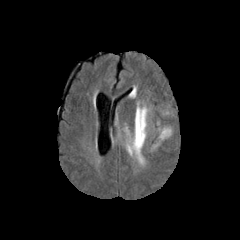
FLAIR magnetic resonance.
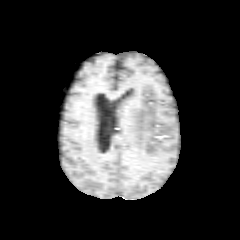
T1-weighted MR image.
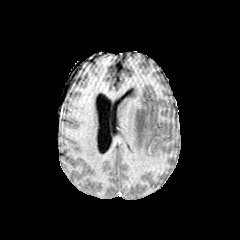
Post-contrast T1-weighted MR image.
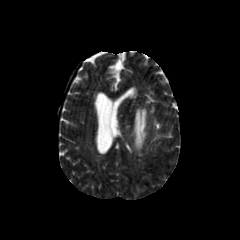
T2-weighted magnetic resonance.
Edema at bbox(129, 86, 136, 97); bbox(127, 106, 147, 162); bbox(160, 128, 170, 139).